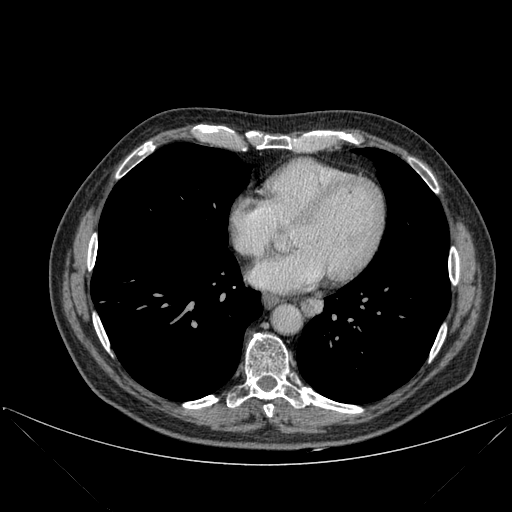
CT image. Lung: bounding box <bbox>90, 143, 262, 400</bbox>, <bbox>297, 148, 450, 403</bbox>.
Bone: bounding box <bbox>422, 166, 438, 192</bbox>, <bbox>264, 404, 273, 416</bbox>, <bbox>306, 131, 357, 142</bbox>, <bbox>87, 233, 97, 270</bbox>, <bbox>93, 314, 109, 351</bbox>, <bbox>116, 143, 153, 177</bbox>, <bbox>183, 395, 217, 408</bbox>, <bbox>227, 333, 362, 413</bbox>, <bbox>429, 326, 446, 360</bbox>, <bbox>246, 131, 258, 136</bbox>, <bbox>448, 247, 459, 284</bbox>, <bbox>257, 135, 291, 148</bbox>.